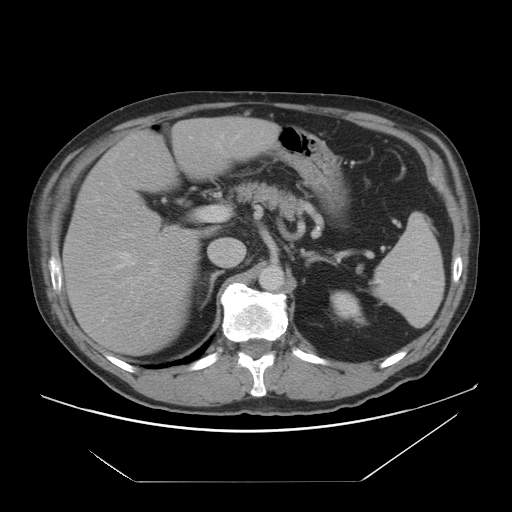 512x512, Liver, CT
Annotated regions:
* kidney: x1=335, y1=295, x2=356, y2=314
* liver: x1=62, y1=116, x2=279, y2=355; x1=207, y1=238, x2=233, y2=252